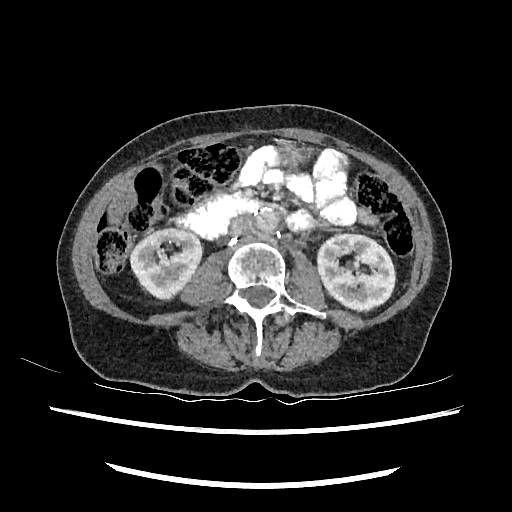
Computed tomography | Abdomen

2 kidney regions appear at <box>318,234,394,309</box>, <box>131,228,201,297</box>.